Computed tomography. Liver. Field of view 291x291 mm. 512x512 px. Slice index 57.

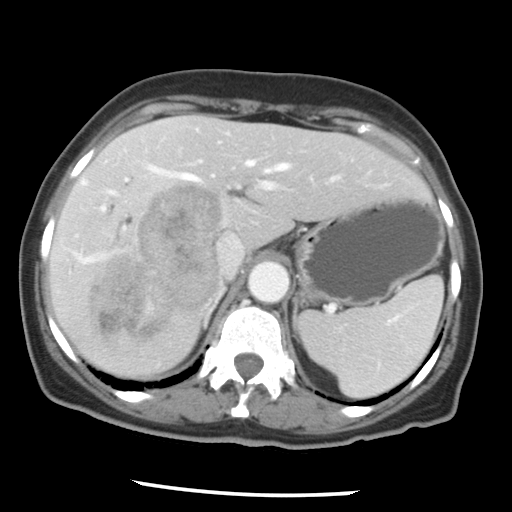 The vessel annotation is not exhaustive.
{
  "liver_tumor": [
    "box=[90, 183, 224, 345]"
  ],
  "hepatic_vessel": [
    "box=[264, 162, 289, 173]",
    "box=[62, 246, 107, 264]",
    "box=[104, 188, 117, 195]",
    "box=[219, 235, 241, 270]",
    "box=[124, 148, 126, 151]",
    "box=[62, 238, 63, 240]",
    "box=[105, 160, 107, 162]",
    "box=[81, 178, 88, 186]",
    "box=[224, 218, 227, 223]",
    "box=[142, 161, 204, 183]",
    "box=[244, 159, 255, 166]",
    "box=[261, 181, 273, 188]"
  ]
}